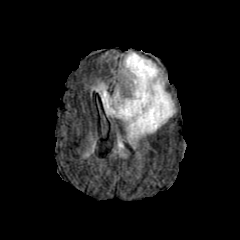
FLAIR MRI.
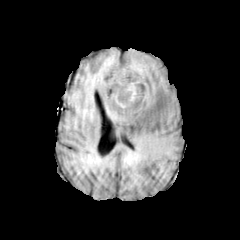
T1-weighted MR of the same slice.
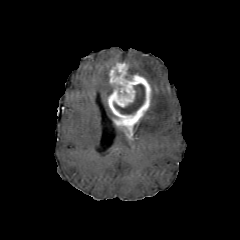
Post-contrast T1-weighted MR of the same slice.
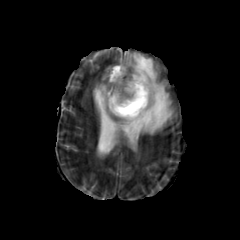
Same slice, T2-weighted MR.
Brain | 240x240
Edema — [93, 83, 116, 117], [123, 52, 175, 139].
Non-enhancing tumor core — [114, 84, 145, 114].
Enhancing tumor — [107, 62, 151, 125].